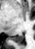
MRI. Hippocampus.

posterior_hippocampus:
  - x1=13, y1=35, x2=23, y2=42